Liver | CT image 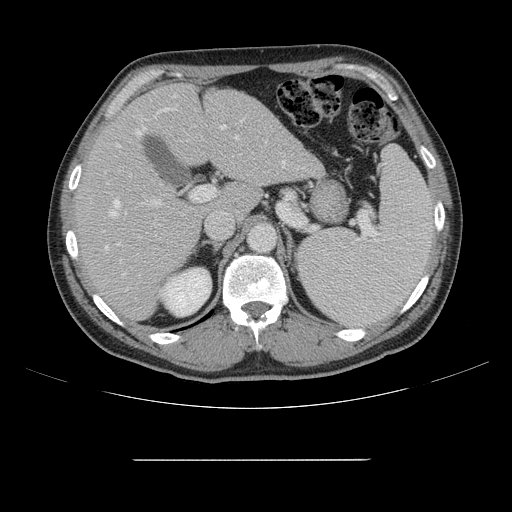
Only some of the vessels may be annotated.
Principal 15 of 17 hepatic vessel regions — box=[241, 119, 243, 121]; box=[110, 211, 117, 216]; box=[221, 125, 225, 128]; box=[156, 108, 173, 115]; box=[152, 201, 159, 204]; box=[189, 179, 214, 202]; box=[105, 245, 107, 249]; box=[235, 136, 237, 138]; box=[136, 126, 145, 134]; box=[282, 161, 285, 167]; box=[173, 95, 175, 97]; box=[117, 243, 121, 245]; box=[114, 200, 120, 207]; box=[123, 273, 125, 275]; box=[117, 144, 120, 148].